Computed tomography, 512x512 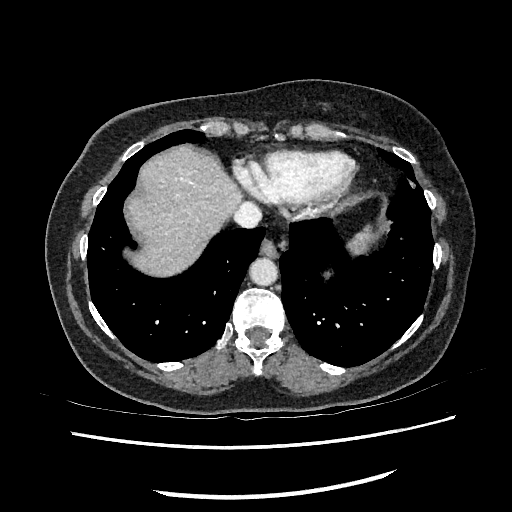

liver:
  - bbox=[129, 147, 239, 275]